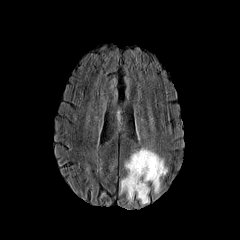
FLAIR MRI.
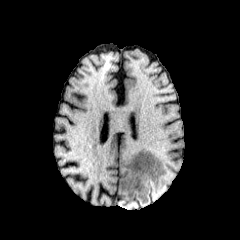
T1-weighted MR.
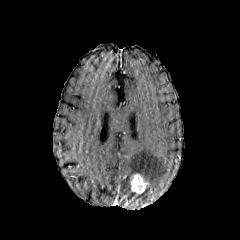
Post-contrast T1-weighted MR.
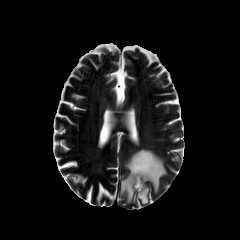
T2-weighted MR image.
Enhancing tumor at [130, 173, 147, 194].
Edema at [118, 148, 166, 205].